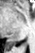

Magnetic resonance

The posterior hippocampus appears at 6:40:15:46.